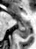

MRI slice, Medial temporal lobe

Posterior hippocampus — [x1=17, y1=23, x2=30, y2=38].